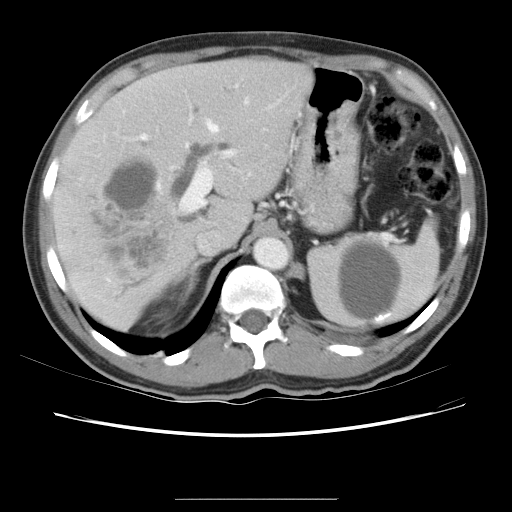 Liver, Computed tomography
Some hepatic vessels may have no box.
Findings:
- liver tumor: 88 147 173 285
- hepatic vessel: 115 133 117 135, 244 97 248 103, 127 134 147 139, 180 160 212 210, 206 119 217 132, 169 165 176 169, 222 149 235 156, 270 102 276 106, 249 172 250 174, 186 143 188 147